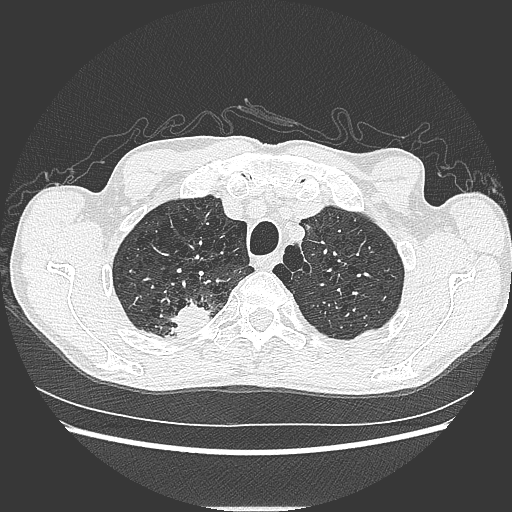 Computed tomography
Lung tumor = 161, 287, 224, 338.